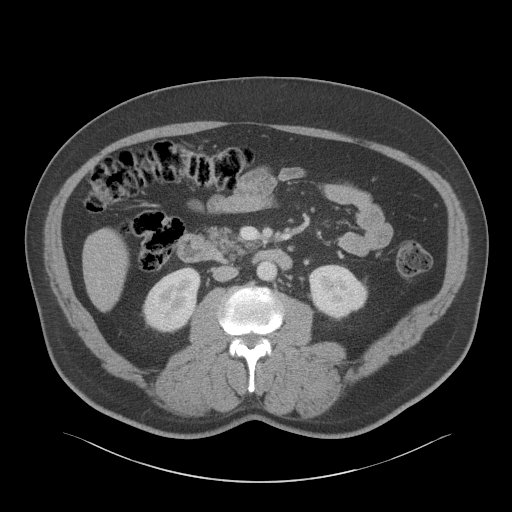 512x512; CT scan slice
2 kidney regions are located at 144, 269, 199, 330; 310, 265, 365, 317. The liver lies within 84, 230, 127, 309.